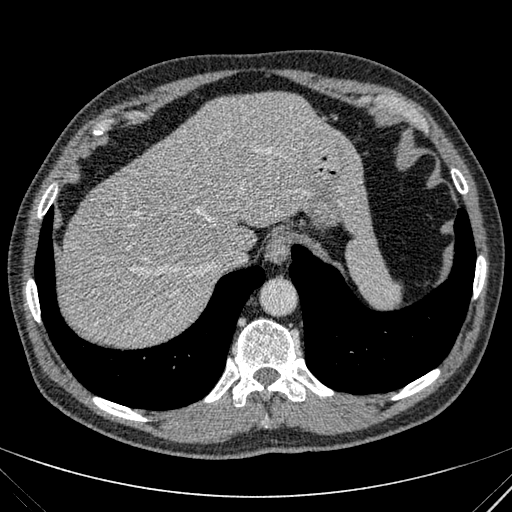
CT image. Liver. {
  "liver": [
    "(57, 92, 372, 346)"
  ]
}